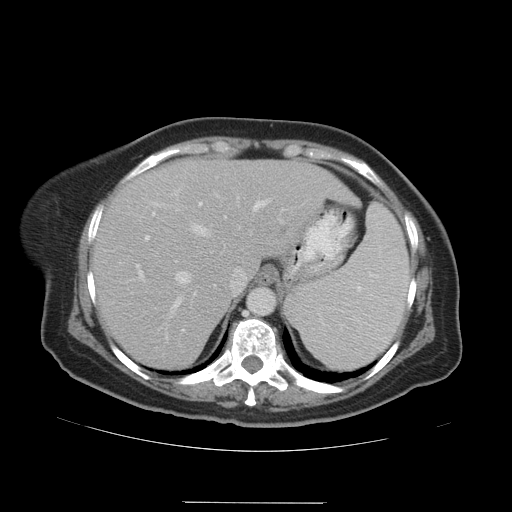

512x512 px; CT image

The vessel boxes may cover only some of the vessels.
{
  "hepatic_vessel": [
    "172, 300, 180, 310",
    "182, 329, 184, 331",
    "145, 236, 148, 239",
    "238, 226, 239, 228",
    "199, 202, 200, 205",
    "175, 272, 189, 285",
    "152, 212, 155, 215",
    "194, 225, 206, 235",
    "136, 265, 139, 266",
    "214, 285, 215, 286",
    "254, 200, 266, 210",
    "176, 190, 179, 192"
  ]
}